CT; 512x512; Image width 335 mm
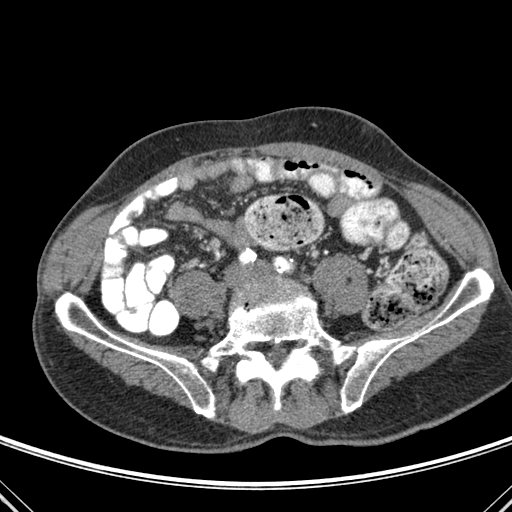 The bone is located at <box>55,268,493,417</box>.